CT

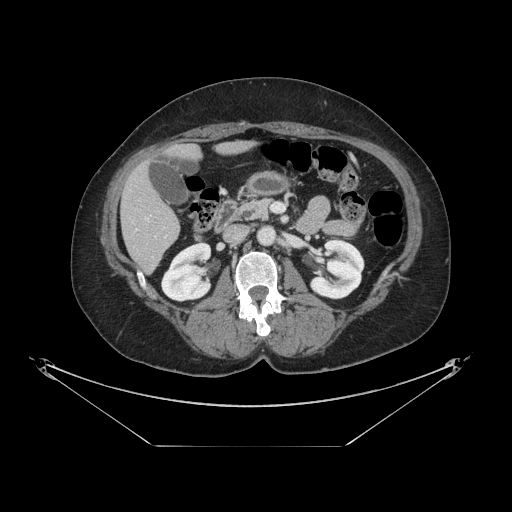 <segmentation>
  <pancreas>242, 200, 272, 220</pancreas>
</segmentation>